CT image. Abdomen. Image size 512x512. Slice 124/217. 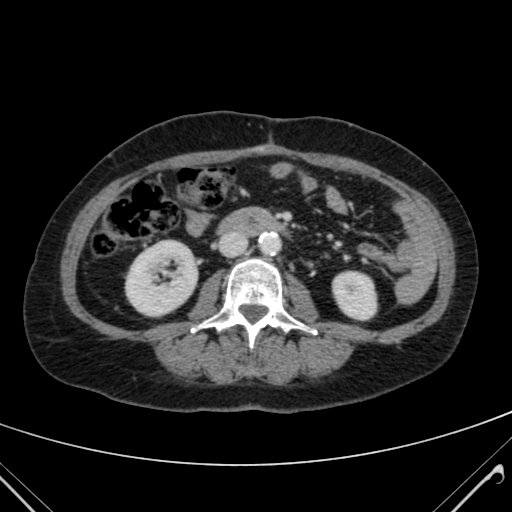 2 kidney regions are bounded by [x1=127, y1=241, x2=196, y2=314], [x1=334, y1=273, x2=375, y2=318].